CT, Slice 206 of 245 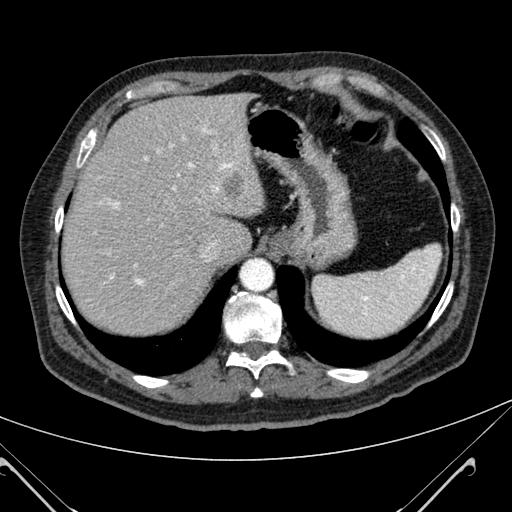 The liver lies within rect(63, 90, 264, 335). The focal liver lesion is bounded by rect(221, 173, 246, 196).